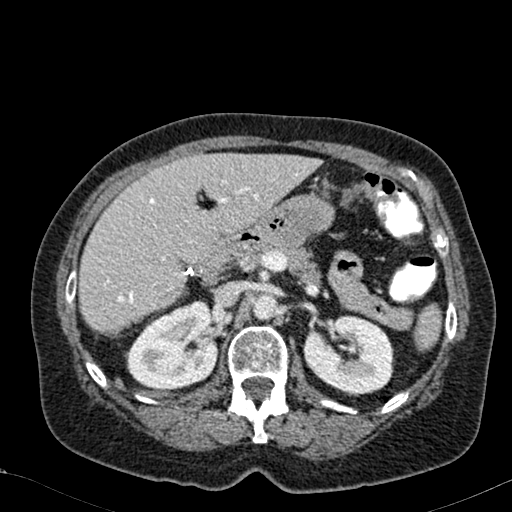 Abdomen; 512x512 px; Computed tomography
Kidney: region(304, 316, 393, 393); region(128, 301, 217, 389).
Liver: region(79, 153, 320, 331).